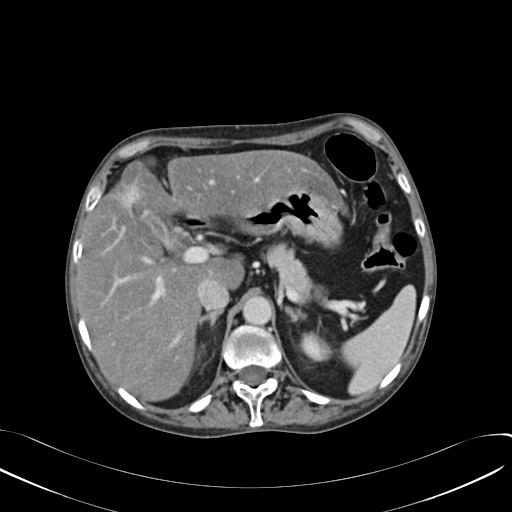 CT
The kidney appears at 306:342:317:354. The liver is bounded by 78:149:343:401. The focal liver lesion is at 117:183:141:208.